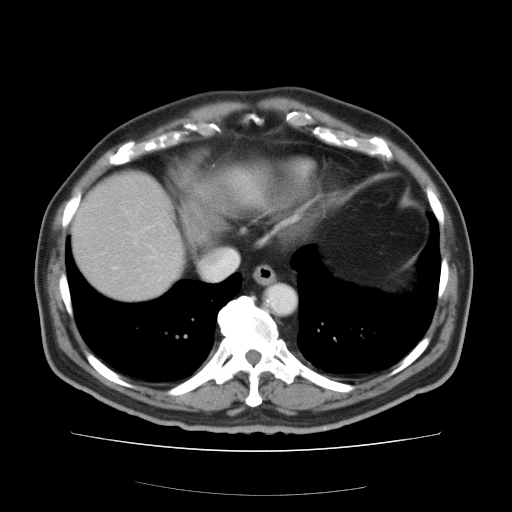
512x512; CT image; Liver
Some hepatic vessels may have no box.
Hepatic vessel — [114, 266, 116, 268].